CT image, 512x512, Slice index 32 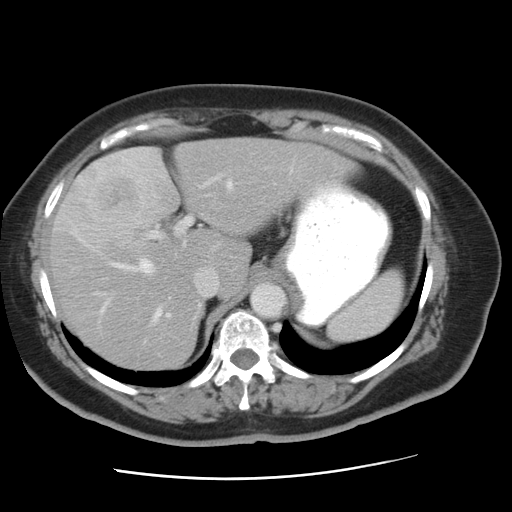
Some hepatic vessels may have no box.
Hepatic vessel at x1=153 y1=308 x2=168 y2=319, x1=110 y1=259 x2=153 y2=272, x1=175 y1=217 x2=190 y2=232, x1=195 y1=268 x2=218 y2=295, x1=147 y1=226 x2=161 y2=237, x1=94 y1=291 x2=103 y2=293, x1=199 y1=174 x2=219 y2=187, x1=227 y1=180 x2=231 y2=188.
Liver tumor at x1=59 y1=152 x2=156 y2=238.